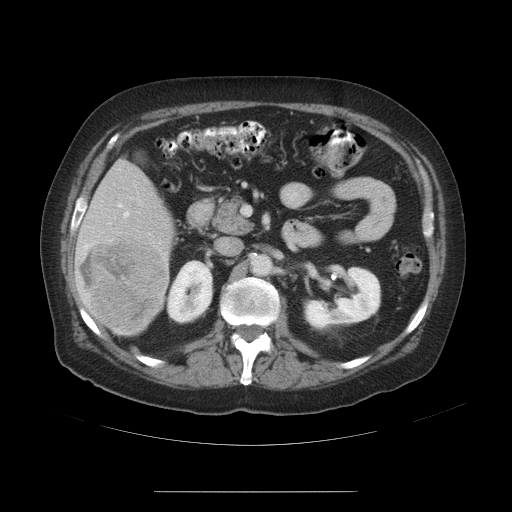
Abdomen; Computed tomography

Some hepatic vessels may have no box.
Liver tumor at 79 235 167 332.
Hepatic vessel at 118 203 122 206, 138 198 139 200, 124 211 128 216, 78 257 81 260, 83 252 85 254.